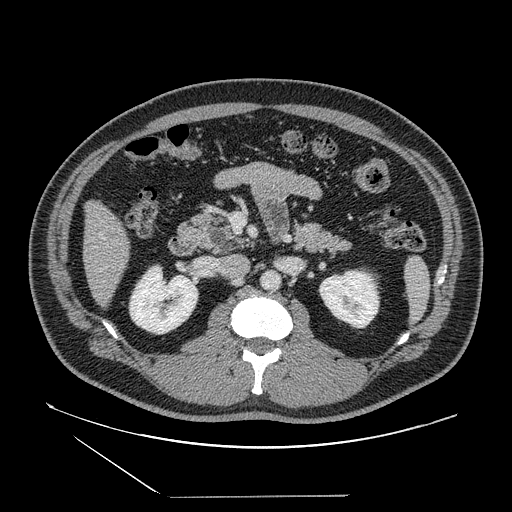
512x512 px; CT slice
{"pancreas": ["(left=292, top=221, right=352, bottom=258)", "(left=178, top=211, right=241, bottom=256)"], "pancreatic_tumor": ["(left=209, top=228, right=228, bottom=248)"]}